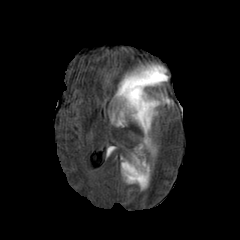
FLAIR MR.
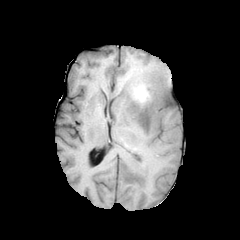
T1-weighted MRI.
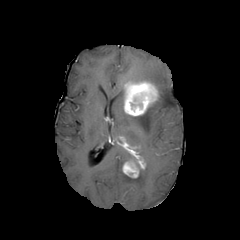
Post-contrast T1-weighted MR.
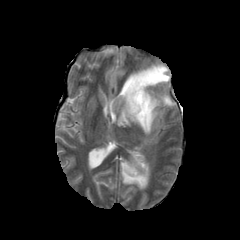
Same slice, T2-weighted MRI.
enhancing_tumor:
  - <bbox>123, 162, 137, 177</bbox>
  - <bbox>124, 81, 157, 115</bbox>
non-enhancing_tumor_core:
  - <bbox>132, 152, 143, 176</bbox>
edema:
  - <bbox>111, 63, 173, 137</bbox>
  - <bbox>121, 156, 138, 170</bbox>
  - <bbox>126, 159, 150, 188</bbox>